CT image; Image size 512x512; Slice 44/105
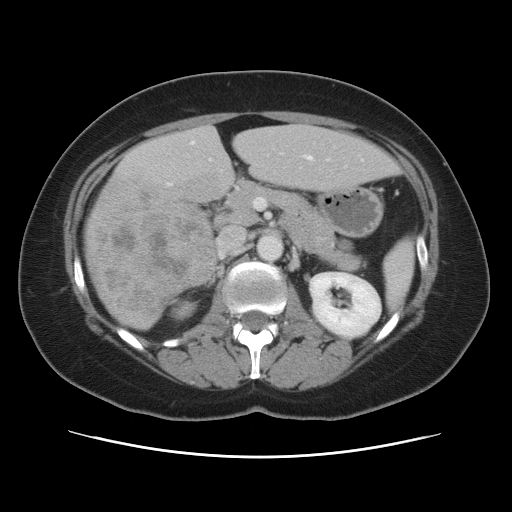

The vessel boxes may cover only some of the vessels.
Liver tumor: 92 192 213 323.
Hepatic vessel: 192 142 193 143, 304 155 311 159.